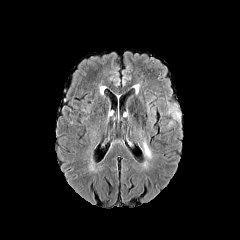
FLAIR MR.
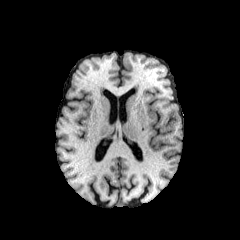
T1-weighted MR image.
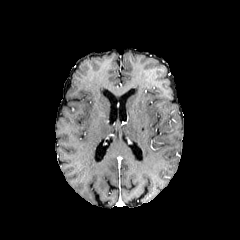
Post-contrast T1-weighted MR image of the same slice.
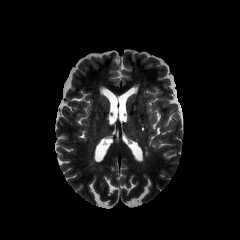
T2-weighted magnetic resonance.
Head | 240x240
<segmentation>
  <edema>x1=143 y1=140 x2=151 y2=158</edema>
</segmentation>